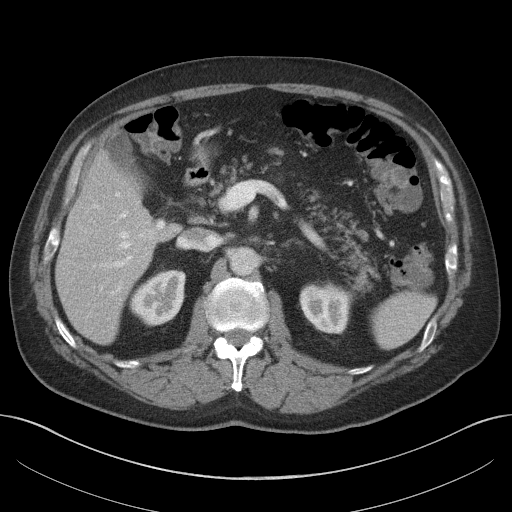

CT image

Annotated regions:
• liver: 57,153,153,343
• kidney: 132,271,184,323; 301,287,347,331